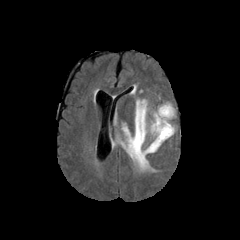
FLAIR MR image.
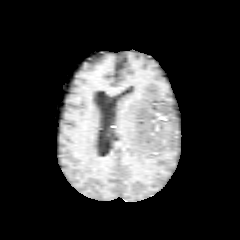
T1-weighted MRI.
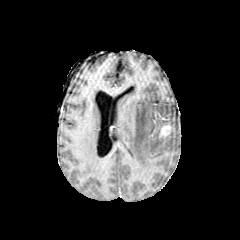
Post-contrast T1-weighted magnetic resonance of the same slice.
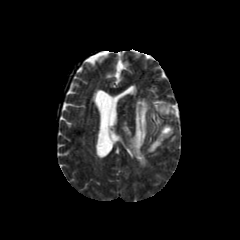
Same slice, T2-weighted magnetic resonance.
The enhancing tumor lies within rect(160, 125, 172, 136). The edema lies within rect(122, 99, 174, 169).